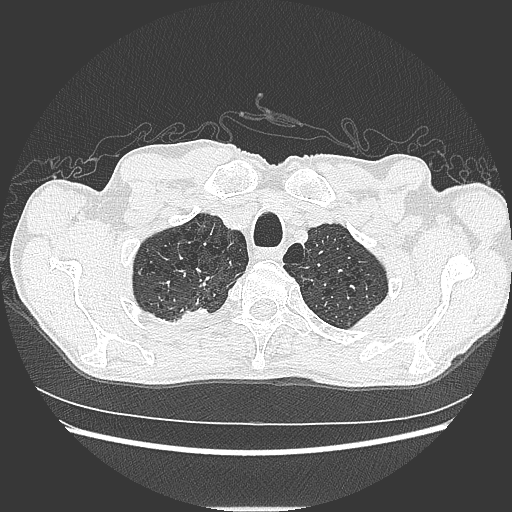

512x512 px | Computed tomography | Chest
The lung tumor is bounded by left=168, top=303, right=213, bottom=322.